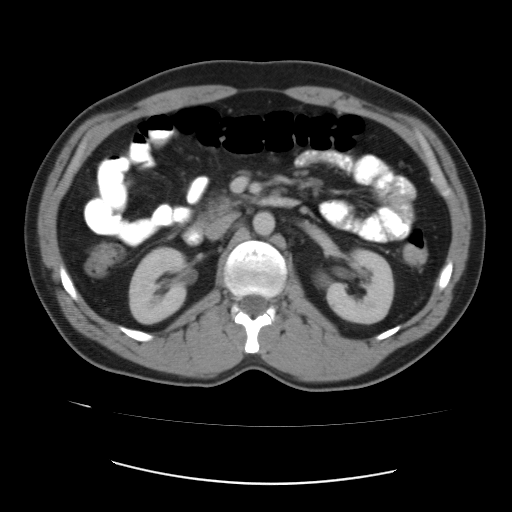

CT slice.

The colon tumor appears at 402 244 427 264.